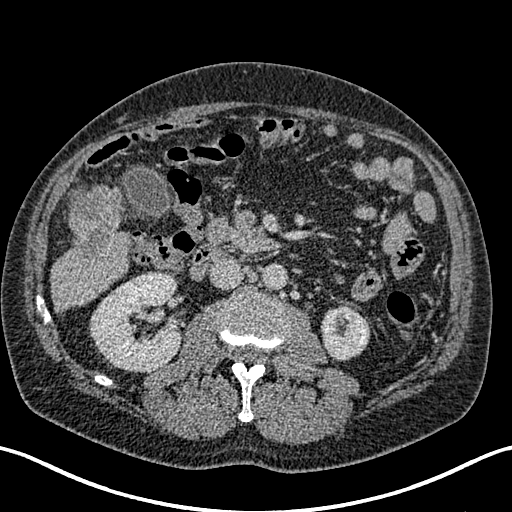 CT
liver: x1=49 y1=183 x2=131 y2=313 | kidney: x1=91 y1=273 x2=180 y2=371, x1=322 y1=307 x2=368 y2=359 | focal liver lesion: x1=70 y1=191 x2=116 y2=259